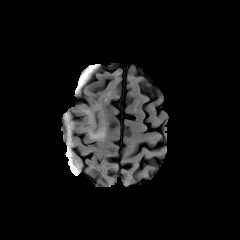
FLAIR magnetic resonance.
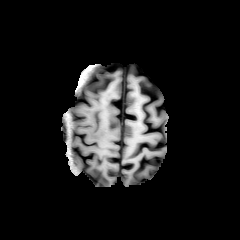
Same slice, T1-weighted MRI.
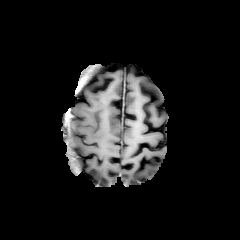
Post-contrast T1-weighted MR.
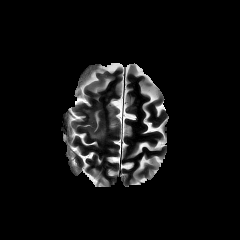
T2-weighted magnetic resonance.
Brain
Findings:
- edema: (90,126,105,139)